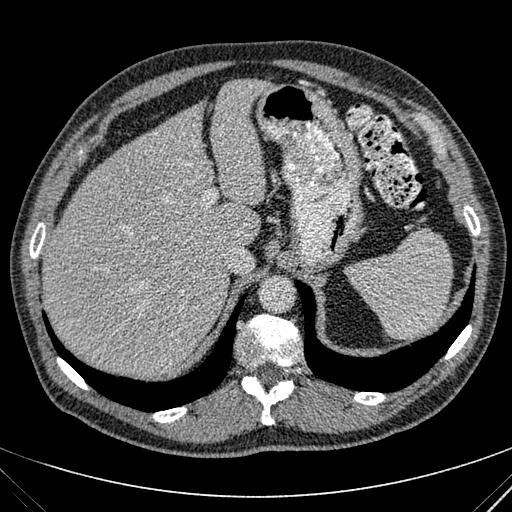 CT image

Liver: bounding box region(43, 79, 270, 374).